FLAIR MR image.
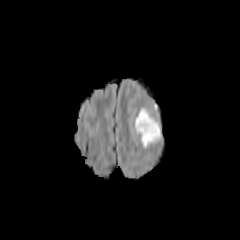
T1-weighted MR image.
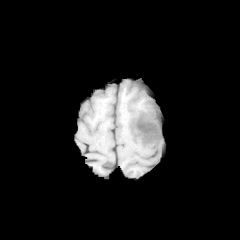
Post-contrast T1-weighted MRI.
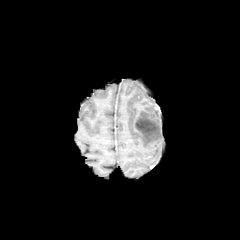
T2-weighted magnetic resonance.
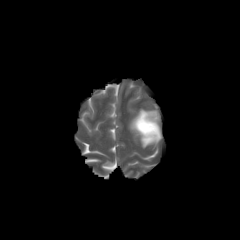
The non-enhancing tumor core is located at <bbox>136, 120, 156, 132</bbox>. The edema is bounded by <bbox>134, 108, 162, 147</bbox>.